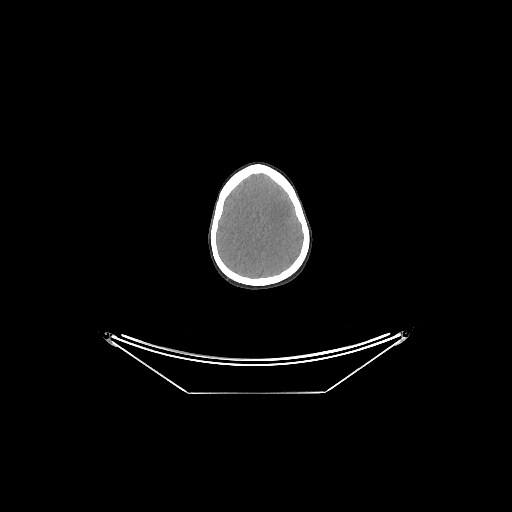

CT.

Segmented structures:
- brain: {"x1": 216, "y1": 173, "x2": 303, "y2": 278}